240x240; Head; Slice 96 of 155; Field of view 240x240 mm
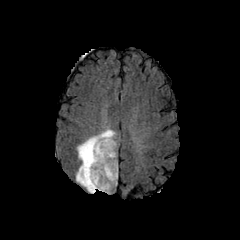
FLAIR magnetic resonance.
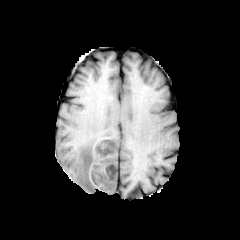
T1-weighted MRI of the same slice.
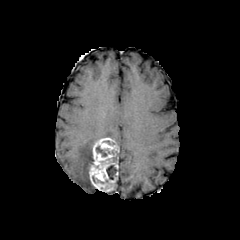
Post-contrast T1-weighted MRI.
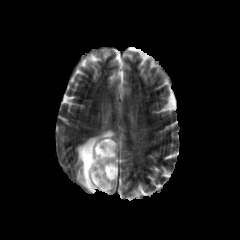
T2-weighted MR image of the same slice.
Enhancing tumor: bounding box <box>89,137,118,192</box>.
Edema: bounding box <box>75,129,115,193</box>.
Non-enhancing tumor core: bounding box <box>106,165,116,179</box>.